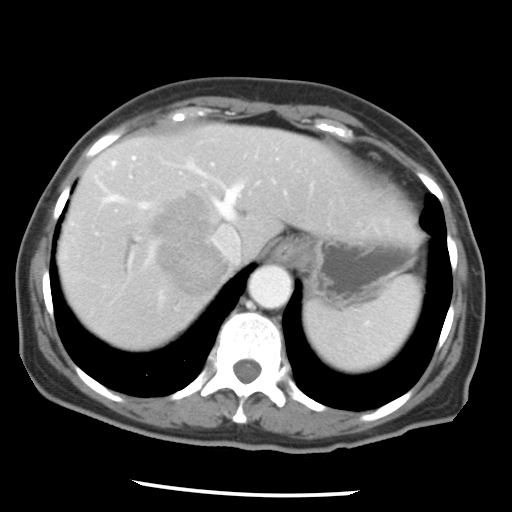
CT slice | Liver
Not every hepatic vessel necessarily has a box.
hepatic_vessel:
  - box(93, 174, 125, 203)
  - box(137, 201, 151, 209)
  - box(109, 159, 117, 168)
  - box(147, 249, 151, 263)
  - box(186, 159, 245, 262)
  - box(130, 155, 135, 160)
liver_tumor:
  - box(146, 186, 226, 302)